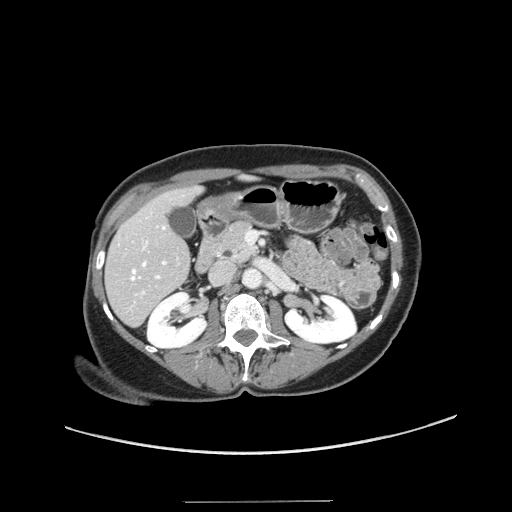

Image size 512x512 | Computed tomography
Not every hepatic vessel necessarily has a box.
6 hepatic vessel regions appear at (x1=132, y1=269, x2=139, y2=279), (x1=163, y1=261, x2=165, y2=263), (x1=143, y1=291, x2=144, y2=292), (x1=156, y1=275, x2=159, y2=277), (x1=143, y1=262, x2=145, y2=265), (x1=163, y1=226, x2=165, y2=228).